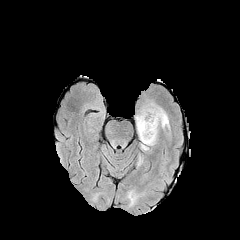
FLAIR magnetic resonance.
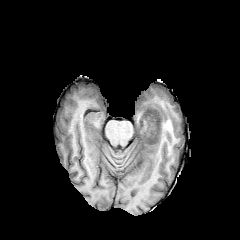
T1-weighted MR image.
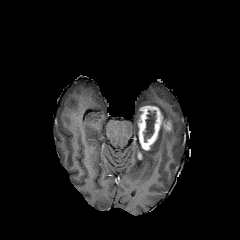
Post-contrast T1-weighted magnetic resonance of the same slice.
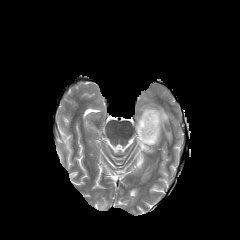
T2-weighted MR image.
The non-enhancing tumor core is bounded by box(143, 109, 156, 142). The edema lies within box(157, 107, 168, 140). The enhancing tumor is located at box(138, 106, 162, 150).